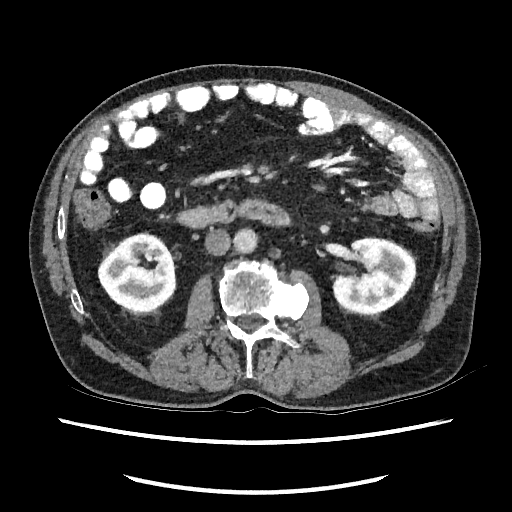

Abdomen. CT image.
{
  "kidney": [
    "bbox=[333, 238, 415, 315]",
    "bbox=[98, 233, 175, 315]"
  ]
}